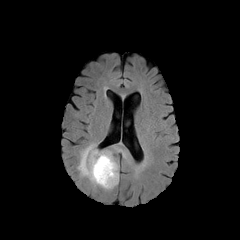
FLAIR magnetic resonance.
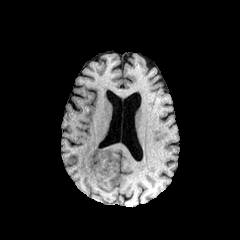
T1-weighted MR image.
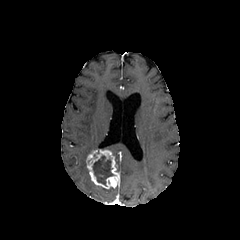
Post-contrast T1-weighted magnetic resonance.
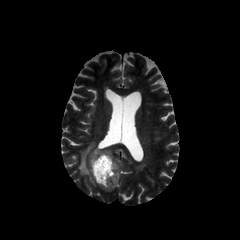
Same slice, T2-weighted magnetic resonance.
Annotated regions:
* edema: x1=77, y1=143, x2=96, y2=189
* non-enhancing tumor core: x1=92, y1=153, x2=112, y2=186
* enhancing tumor: x1=86, y1=149, x2=120, y2=188